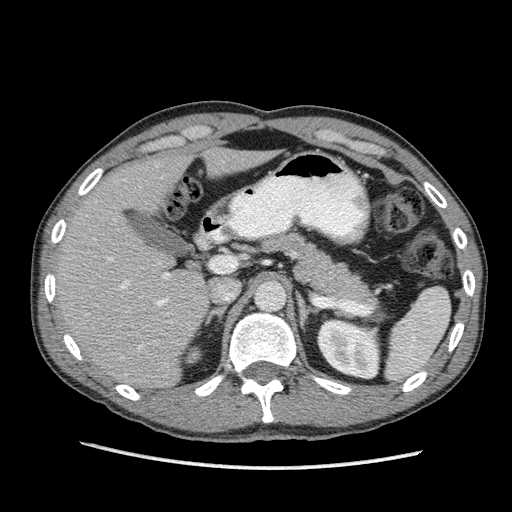 CT slice
<segmentation>
  <kidney>(319, 321, 377, 377)</kidney>
  <liver>(51, 145, 284, 390)</liver>
</segmentation>